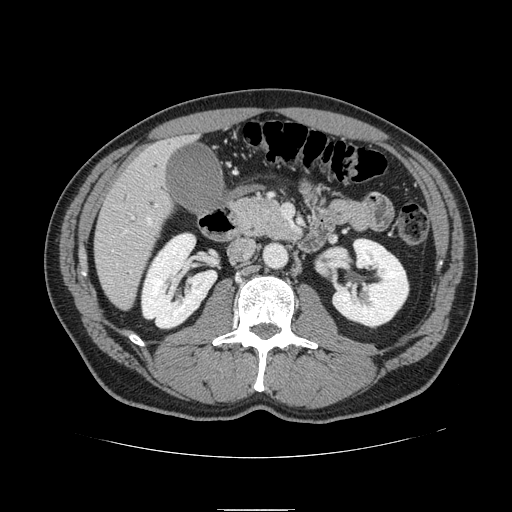

Computed tomography, Image size 512x512
Pancreas — l=229, t=196, r=297, b=240.